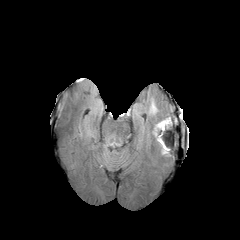
FLAIR MR.
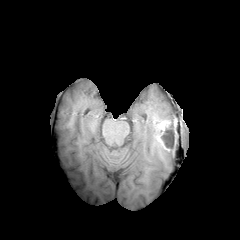
T1-weighted MR.
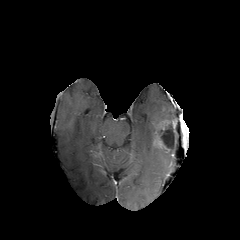
Post-contrast T1-weighted magnetic resonance.
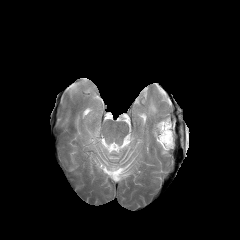
Same slice, T2-weighted magnetic resonance.
240x240 px
2 edema regions are bounded by l=132, t=99, r=173, b=155; l=101, t=139, r=118, b=159. The non-enhancing tumor core appears at l=158, t=133, r=172, b=149.